Liver | CT | Slice 382/540 | 512x512
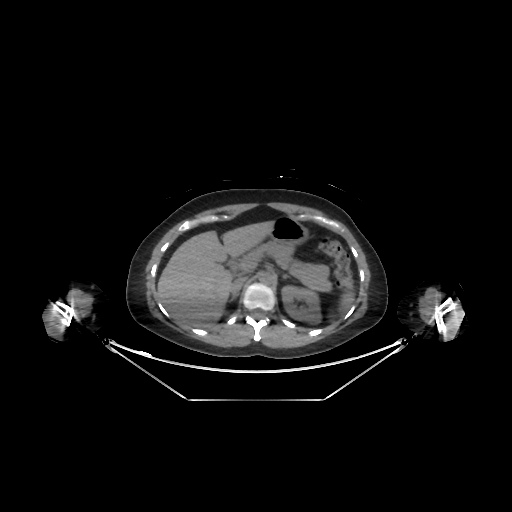
Liver: l=154, t=222, r=273, b=332.
Kidney: l=281, t=285, r=322, b=323.